Computed tomography; Slice index 444; Abdomen; 512x512 px

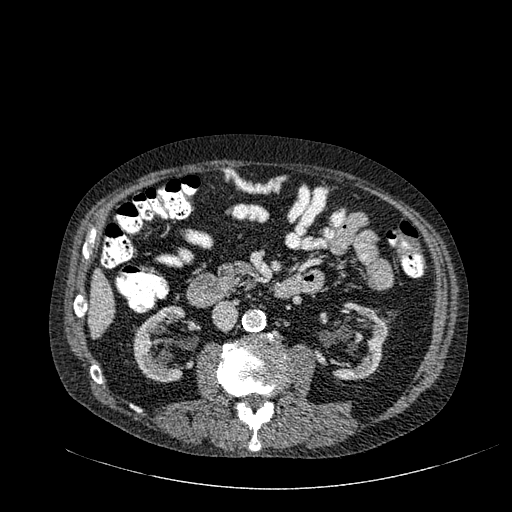

Liver: bounding box 90 269 114 336.
Kidney: bounding box 182 321 200 330, 133 306 197 382, 319 302 388 379, 320 313 327 323, 316 351 327 365.